FLAIR MR image.
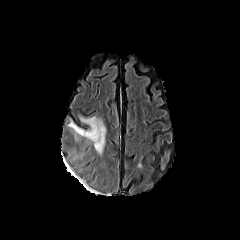
T1-weighted MR.
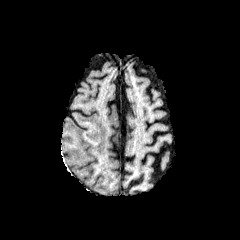
Post-contrast T1-weighted MR image.
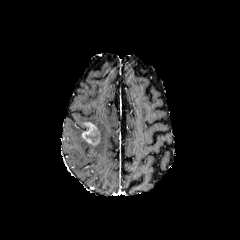
T2-weighted MR image.
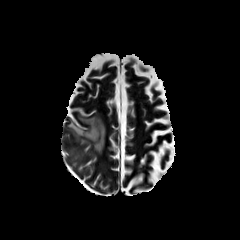
240x240 px
2 edema regions are bounded by left=68, top=117, right=85, bottom=140; left=78, top=115, right=106, bottom=154. The enhancing tumor lies within left=81, top=121, right=100, bottom=146.